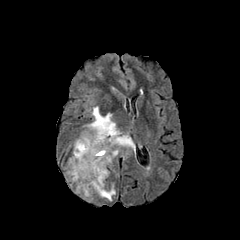
FLAIR magnetic resonance.
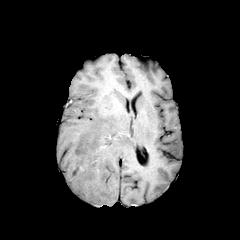
T1-weighted magnetic resonance of the same slice.
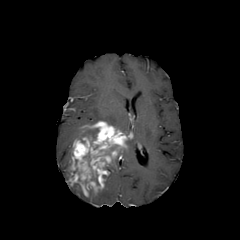
Post-contrast T1-weighted MR.
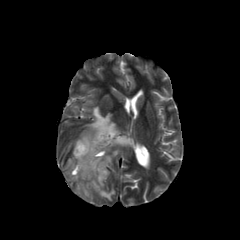
T2-weighted magnetic resonance of the same slice.
Non-enhancing tumor core = (81,128,99,140), (90,174,99,185).
Enhancing tumor = (69,121,130,196).
Edema = (127,138,135,155), (66,158,71,177), (75,184,82,193), (86,106,118,128), (96,184,115,201).